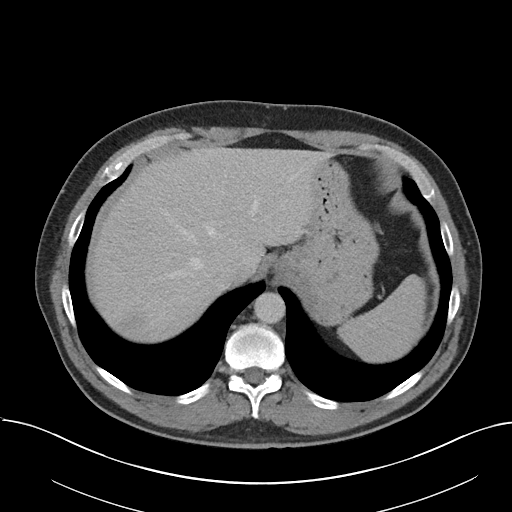
CT scan slice

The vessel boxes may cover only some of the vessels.
13 hepatic vessel regions appear at x1=208, y1=226, x2=214, y2=235; x1=261, y1=253, x2=263, y2=255; x1=191, y1=258, x2=202, y2=268; x1=257, y1=258, x2=259, y2=259; x1=171, y1=271, x2=180, y2=277; x1=250, y1=196, x2=260, y2=214; x1=219, y1=235, x2=221, y2=237; x1=188, y1=235, x2=194, y2=242; x1=180, y1=230, x2=184, y2=232; x1=219, y1=284, x2=228, y2=289; x1=203, y1=222, x2=206, y2=225; x1=192, y1=274, x2=193, y2=276; x1=176, y1=225, x2=177, y2=227. The liver tumor lies within x1=119, y1=315, x2=145, y2=328.